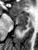
MRI slice; 38x50 px

<segmentation>
  <posterior_hippocampus><bbox>17, 25, 26, 31</bbox></posterior_hippocampus>
  <anterior_hippocampus><bbox>15, 13, 27, 24</bbox></anterior_hippocampus>
</segmentation>